Slice 78 of 155
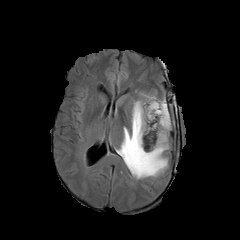
FLAIR magnetic resonance.
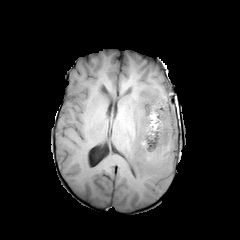
T1-weighted MR image.
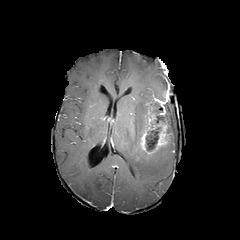
Post-contrast T1-weighted MR image.
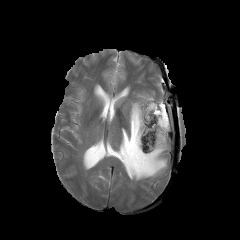
T2-weighted MRI.
enhancing_tumor:
  - <box>159,100,165,114</box>
  - <box>156,125,166,148</box>
non-enhancing_tumor_core:
  - <box>126,122,145,151</box>
  - <box>141,110,167,149</box>
edema:
  - <box>110,71,118,81</box>
  - <box>112,91,173,182</box>